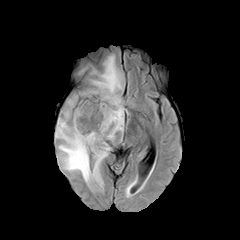
FLAIR MR image.
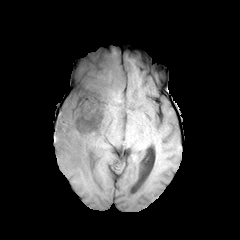
T1-weighted MRI of the same slice.
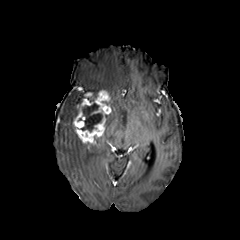
Post-contrast T1-weighted MRI.
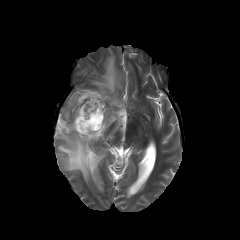
T2-weighted MRI of the same slice.
240x240
The edema appears at bbox=[55, 56, 126, 185]. The enhancing tumor is located at bbox=[72, 90, 111, 143]. 2 non-enhancing tumor core regions appear at bbox=[81, 103, 102, 131]; bbox=[76, 89, 109, 107].